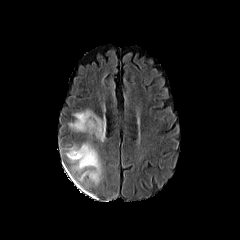
FLAIR MR image.
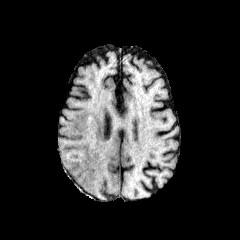
Same slice, T1-weighted magnetic resonance.
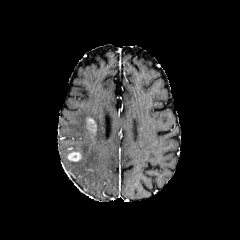
Same slice, post-contrast T1-weighted MR.
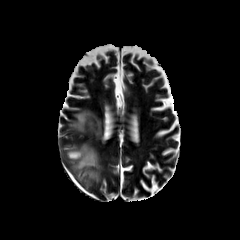
T2-weighted MR image of the same slice.
Brain.
Enhancing tumor at [85, 116, 96, 139], [67, 152, 83, 161].
Edema at [65, 109, 106, 188].